CT | 512x512 px 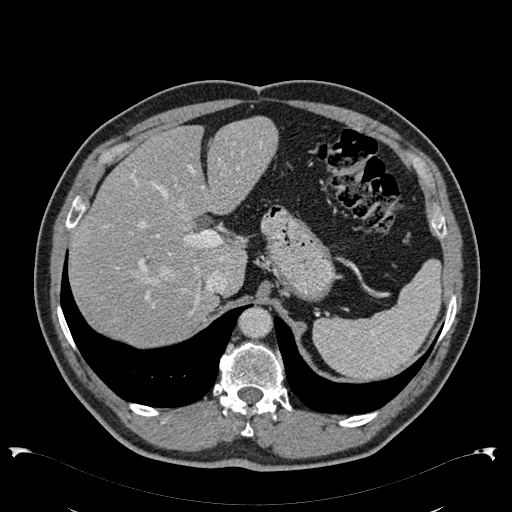
{"liver": ["x1=71, y1=118, x2=277, y2=344"]}